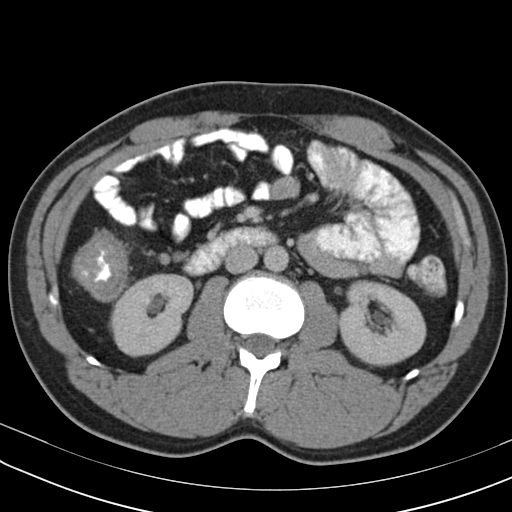
Computed tomography

<segmentation>
  <colon_tumor>left=72, top=229, right=128, bottom=302</colon_tumor>
</segmentation>